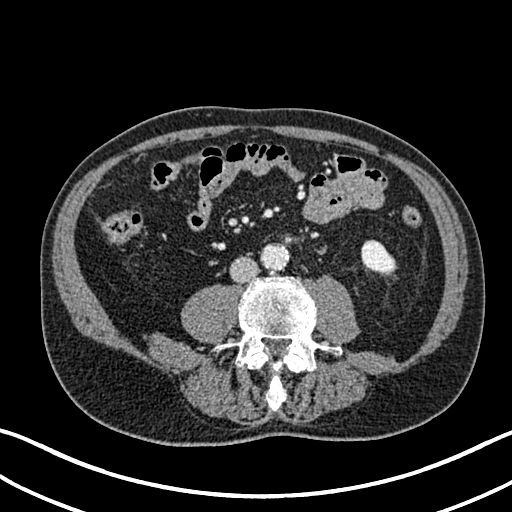

CT slice, Abdomen
{
  "kidney": [
    "x1=362, y1=241, x2=394, y2=272"
  ]
}